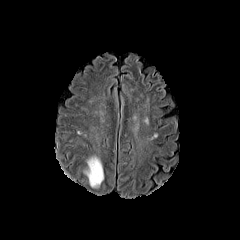
FLAIR MR image.
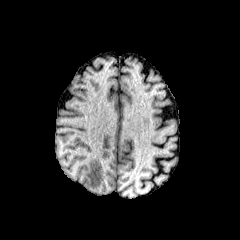
T1-weighted MR image.
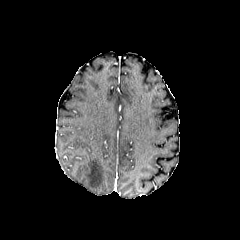
Post-contrast T1-weighted MR image of the same slice.
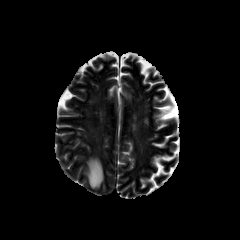
T2-weighted MR image.
240x240, Brain
edema:
  - region(86, 158, 103, 187)